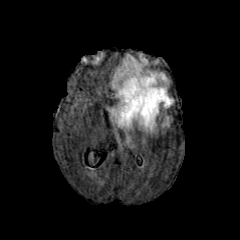
FLAIR MR.
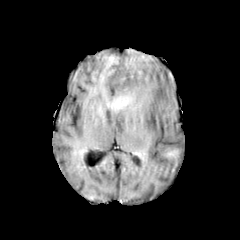
T1-weighted MR image.
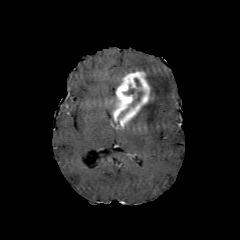
Same slice, post-contrast T1-weighted magnetic resonance.
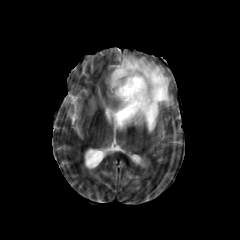
Same slice, T2-weighted MR image.
Head | 240x240 px
Non-enhancing tumor core — 124 88 142 104.
Edema — 111 54 174 132.
Enhancing tumor — 113 71 149 126.